CT slice. Image size 512x512.
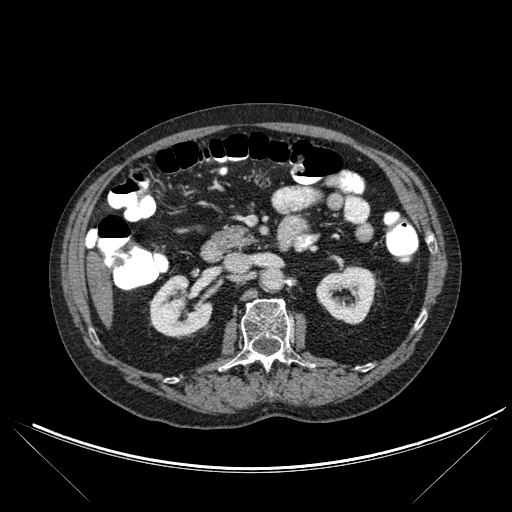
Segmented structures:
- bone: x1=225 y1=299 x2=291 y2=369, x1=415 y1=317 x2=424 y2=328
- liver: x1=87 y1=253 x2=112 y2=327
- kidney: x1=150 y1=275 x2=211 y2=336, x1=316 y1=267 x2=374 y2=323